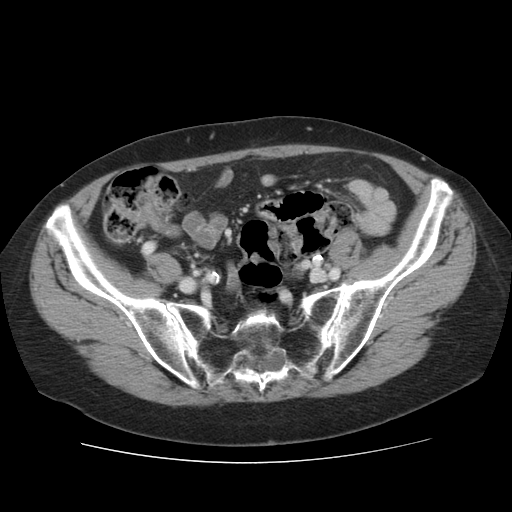
Computed tomography | Image size 512x512
2 bone regions appear at box=[45, 179, 453, 393]; box=[279, 290, 292, 304].